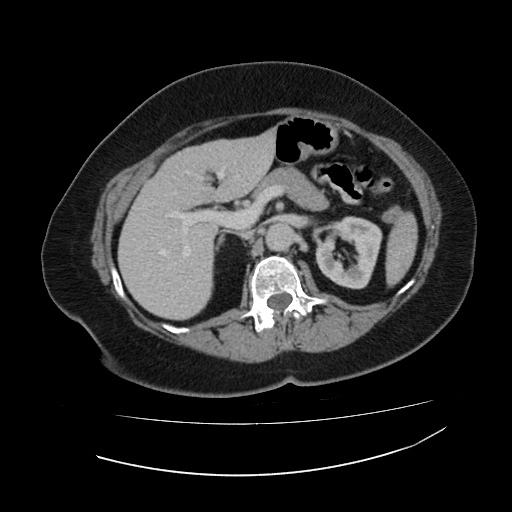
512x512 px | CT slice
Annotated regions:
- liver: {"x1": 118, "y1": 129, "x2": 275, "y2": 319}
- kidney: {"x1": 316, "y1": 217, "x2": 381, "y2": 288}